Image size 512x512, CT scan slice
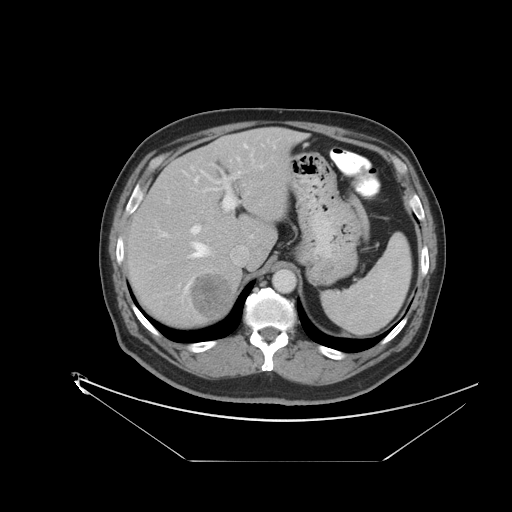

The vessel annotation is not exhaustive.
• hepatic vessel: (201, 171, 208, 176), (161, 232, 166, 236), (205, 170, 241, 211), (244, 144, 247, 147), (185, 280, 191, 290), (192, 167, 193, 169), (191, 226, 200, 233), (195, 177, 198, 181), (188, 242, 209, 257), (260, 165, 262, 167), (237, 158, 239, 159)
• liver tumor: (190, 273, 232, 317)